CT image. Field of view 420 mm wide, 2.50 mm slice spacing. 512x512 px.

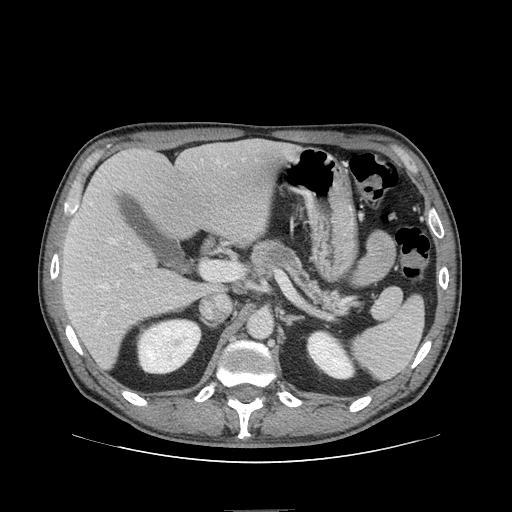
<segmentation>
  <pancreas>rect(252, 242, 350, 312)</pancreas>
  <pancreatic_tumor>rect(267, 246, 292, 265)</pancreatic_tumor>
</segmentation>